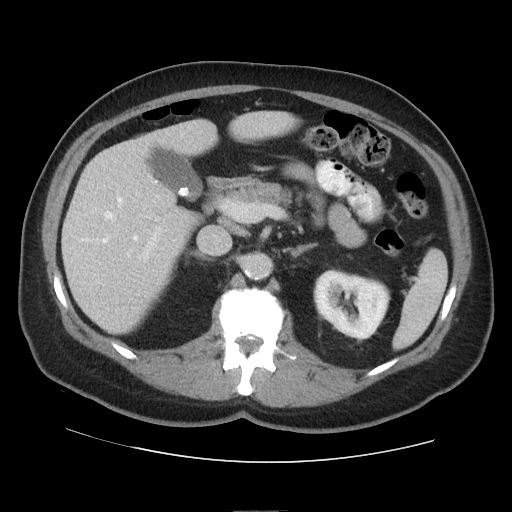
CT slice; Image size 512x512
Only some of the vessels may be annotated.
2 hepatic vessel regions are bounded by 150:226:161:236, 156:218:158:219.